CT; Image size 512x512; Slice index 387

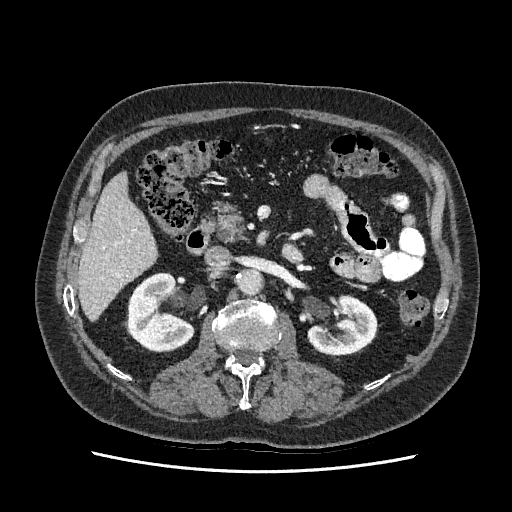
Segmented structures:
• liver: x1=79, y1=173, x2=156, y2=320
• kidney: x1=308, y1=297, x2=376, y2=354; x1=128, y1=274, x2=193, y2=350